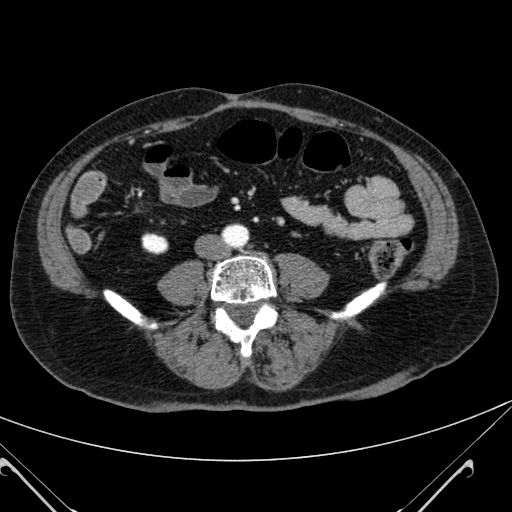 Abdomen | CT image | Image size 512x512
The kidney is bounded by x1=143 y1=235 x2=166 y2=252.